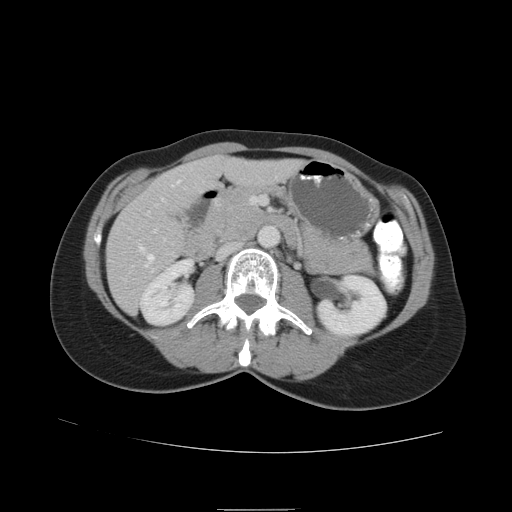
CT; Image size 512x512
pancreas: 188, 187, 375, 275